Slice 47/155 | Image width 240 mm | Brain
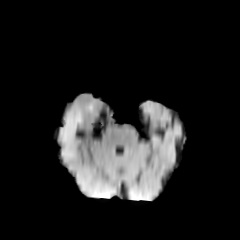
FLAIR MRI.
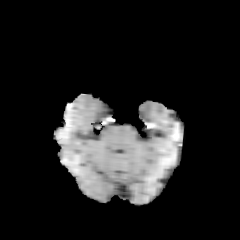
T1-weighted MR image.
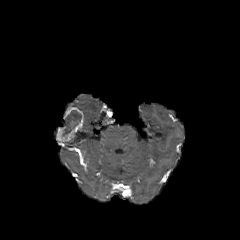
Post-contrast T1-weighted MR.
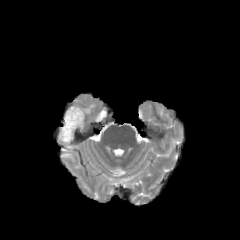
T2-weighted magnetic resonance.
Non-enhancing tumor core: bounding box rect(61, 110, 82, 136).
Enhancing tumor: bounding box rect(56, 107, 84, 142).